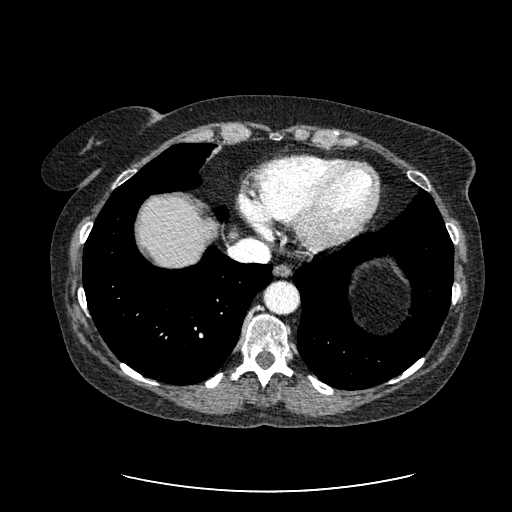 CT slice, 512x512 px
Liver — box(227, 228, 239, 240); box(137, 197, 216, 267).